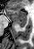 Magnetic resonance | Hippocampus
Posterior hippocampus: <box>17,23,25,27</box>.
Anterior hippocampus: <box>7,10,26,22</box>.